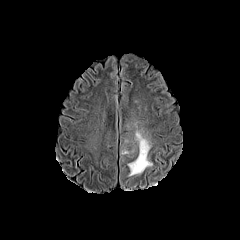
FLAIR MR.
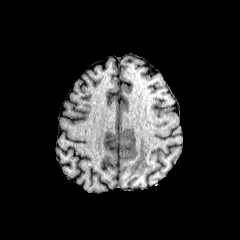
T1-weighted MR image of the same slice.
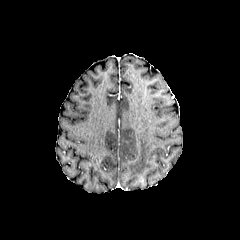
Post-contrast T1-weighted MRI.
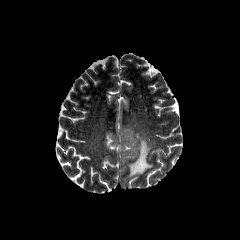
Same slice, T2-weighted MR image.
Brain
edema: bbox=[128, 131, 152, 176]